CT slice | 512x512 px
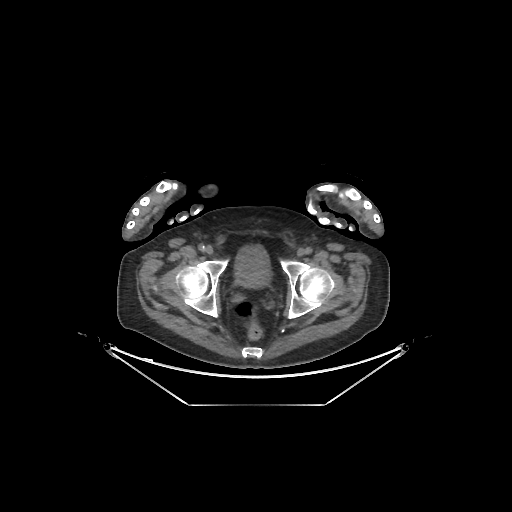 The urinary bladder appears at x1=234 y1=245 x2=271 y2=288. 9 bone regions appear at x1=317 y1=185 x2=379 y2=222, x1=127 y1=220 x2=134 y2=228, x1=281 y1=261 x2=335 y2=318, x1=132 y1=197 x2=150 y2=215, x1=242 y1=347 x2=262 y2=357, x1=308 y1=201 x2=316 y2=214, x1=156 y1=181 x2=177 y2=192, x1=319 y1=218 x2=329 y2=224, x1=175 y1=260 x2=227 y2=317.